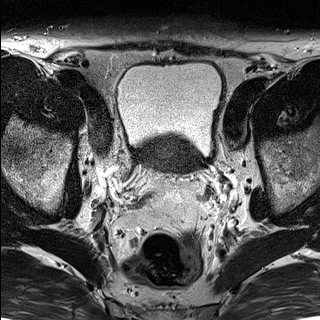
T2-weighted magnetic resonance.
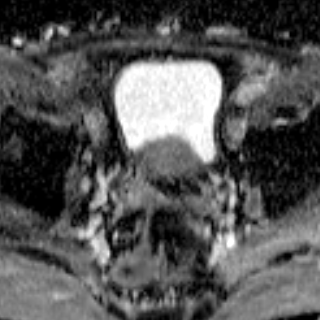
Same slice, ADC MR image.
The prostate transition zone is at (145, 140, 195, 170).